FLAIR MR.
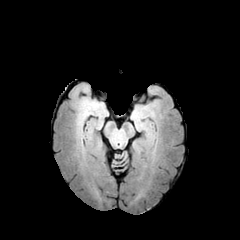
T1-weighted magnetic resonance.
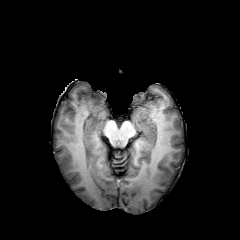
Post-contrast T1-weighted magnetic resonance.
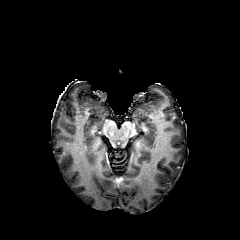
T2-weighted MR.
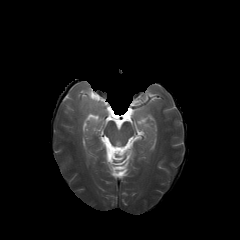
2 edema regions appear at bbox=[136, 119, 147, 129]; bbox=[81, 102, 103, 119].